Field of view 240 mm wide, 1.00 mm slice spacing.
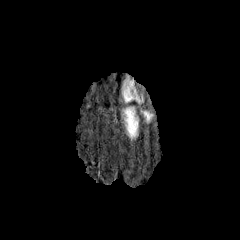
FLAIR MR.
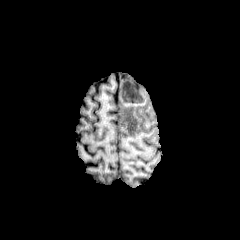
T1-weighted MR image.
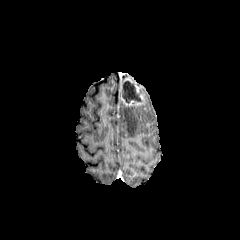
Post-contrast T1-weighted MRI of the same slice.
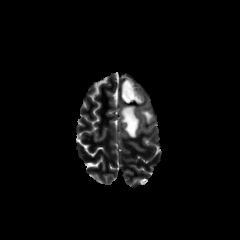
T2-weighted MRI.
edema:
  - <bbox>121, 107, 138, 139</bbox>
  - <bbox>141, 111, 153, 123</bbox>
enhancing_tumor:
  - <bbox>120, 75, 145, 106</bbox>
non-enhancing_tumor_core:
  - <bbox>122, 80, 141, 102</bbox>